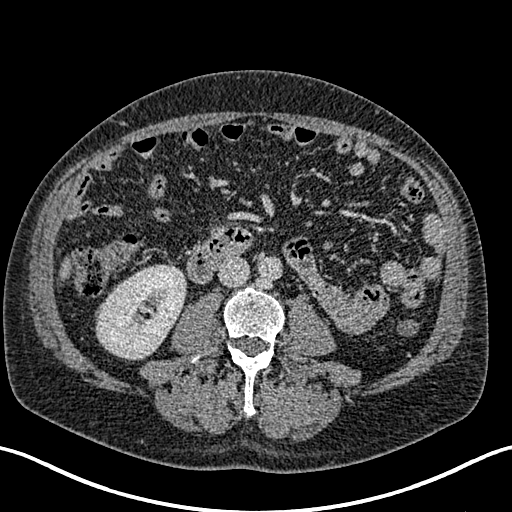

CT image

Segmented structures:
• kidney: [97, 265, 185, 359]
• liver: [59, 255, 71, 281]